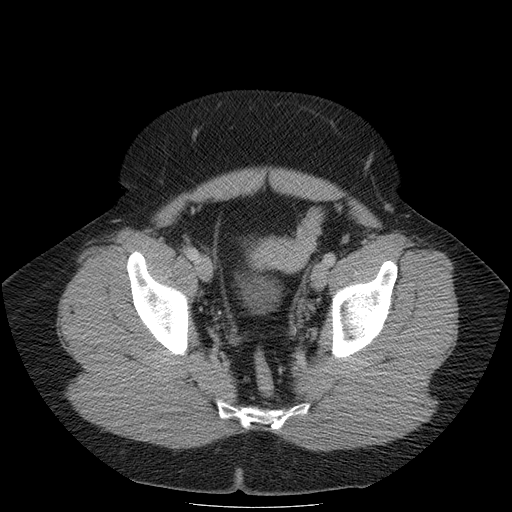

512x512; Computed tomography

The colon tumor is located at [250,238,294,269].